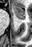
Image size 32x47, MRI
anterior hippocampus: 13:6:25:19